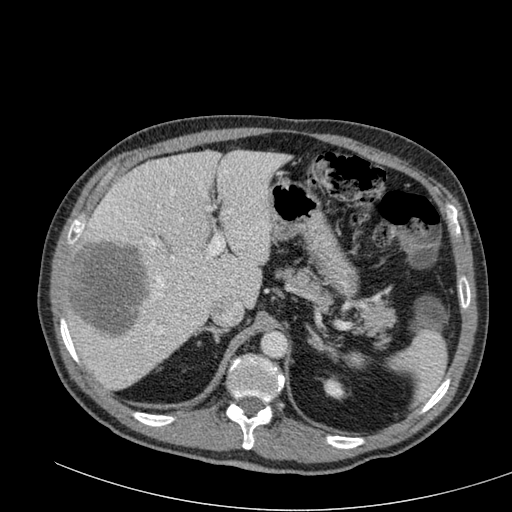
Abdomen. CT scan slice.

kidney: 325,380,342,396 | liver: 64,151,290,389 | focal liver lesion: 66,239,146,334